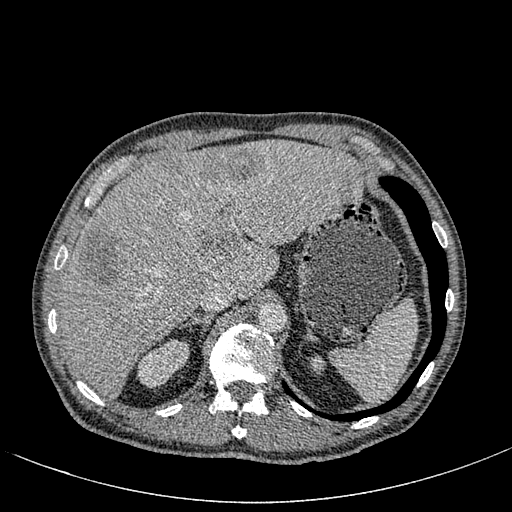

512x512 | CT scan slice | Abdomen
4 liver lesion regions appear at rect(79, 227, 123, 285); rect(163, 158, 181, 173); rect(202, 147, 261, 182); rect(201, 230, 241, 255). 2 kidney regions are bounded by rect(311, 356, 324, 373); rect(138, 339, 189, 387). The liver is located at rect(58, 140, 362, 397).